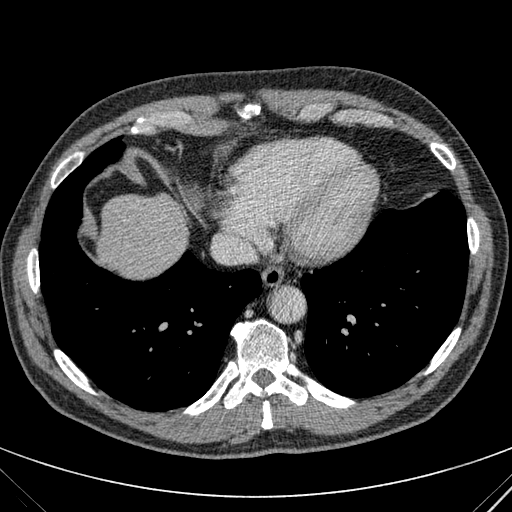
CT. liver:
  - [97,194,186,277]
  - [188,193,200,207]